CT scan slice, Slice 56 of 122 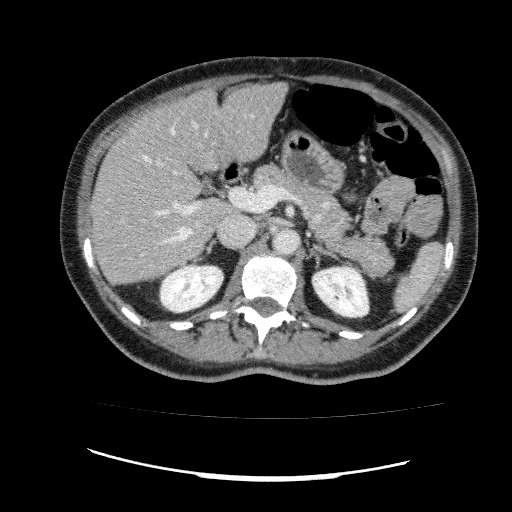
- kidney: bbox=[161, 266, 222, 311]; bbox=[313, 267, 368, 316]
- liver: bbox=[90, 82, 288, 283]